Brain | Image width 240 mm
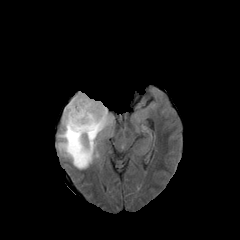
FLAIR MR.
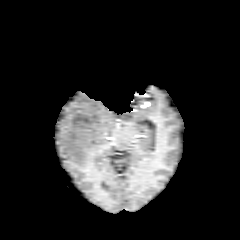
T1-weighted MR image of the same slice.
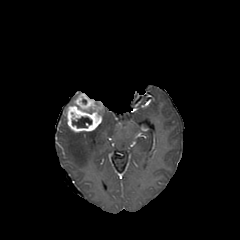
Post-contrast T1-weighted magnetic resonance of the same slice.
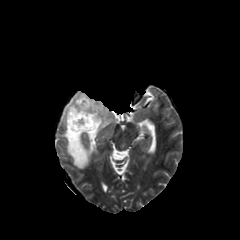
T2-weighted MRI of the same slice.
Non-enhancing tumor core at l=72, t=116, r=92, b=128.
Edema at l=57, t=107, r=114, b=168.
Enhancing tumor at l=63, t=92, r=105, b=132.